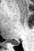 MR
Posterior hippocampus: <bbox>9, 41, 19, 45</bbox>.